Head, Slice 106 of 155
FLAIR MR.
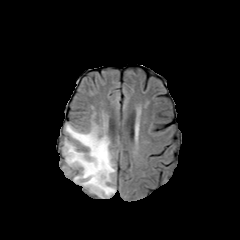
T1-weighted MR.
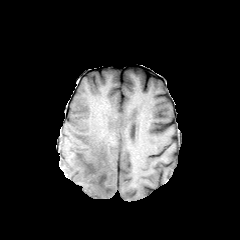
Post-contrast T1-weighted magnetic resonance.
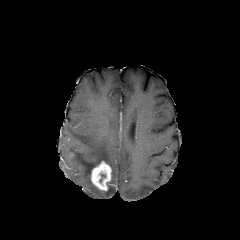
T2-weighted MR image.
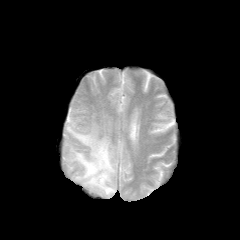
Segmented structures:
* edema: (64, 119, 115, 198)
* enhancing tumor: (90, 161, 111, 191)